Head
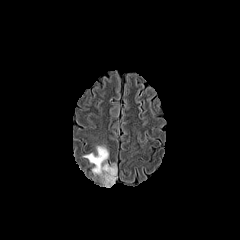
FLAIR MRI.
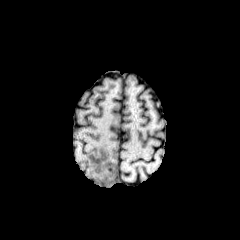
T1-weighted magnetic resonance.
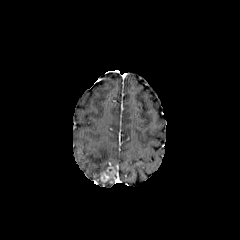
Post-contrast T1-weighted MR.
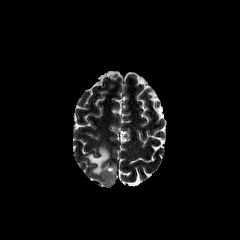
Same slice, T2-weighted MR.
Edema — (83,146,109,176).
Enhancing tumor — (100,165,116,182).
Non-enhancing tumor core — (97,175,114,187).